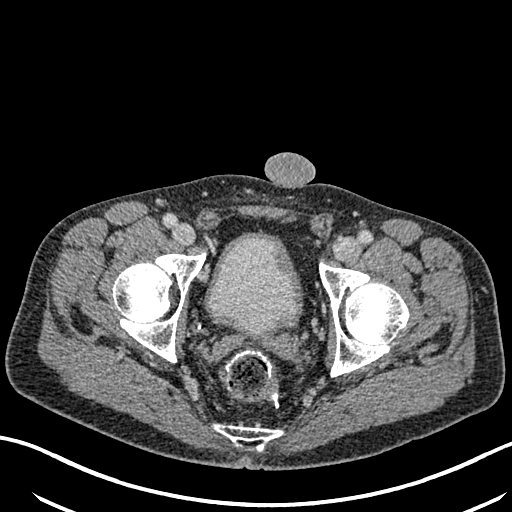 Lower abdomen | Computed tomography

Urinary bladder = {"x1": 209, "y1": 234, "x2": 297, "y2": 334}.